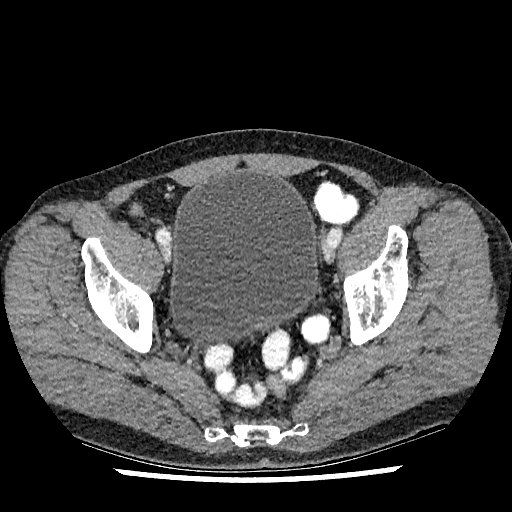 Computed tomography
Annotated regions:
- urinary bladder: region(170, 172, 317, 347)